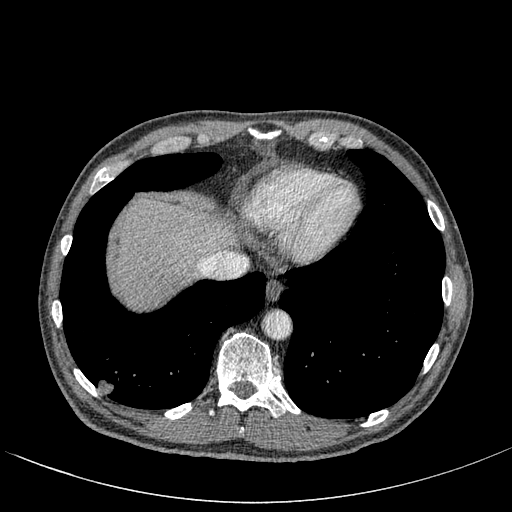 Computed tomography | Image size 512x512
{
  "liver": [
    "[111, 199, 233, 307]"
  ]
}